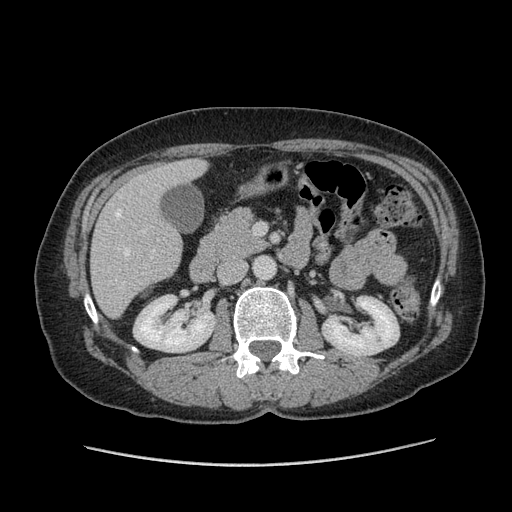
Liver; CT slice; 512x512 px

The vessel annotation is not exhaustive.
The hepatic vessel is located at left=142, top=231, right=143, bottom=232.